Slice 29 of 60. Field of view 385x385 mm. CT slice.
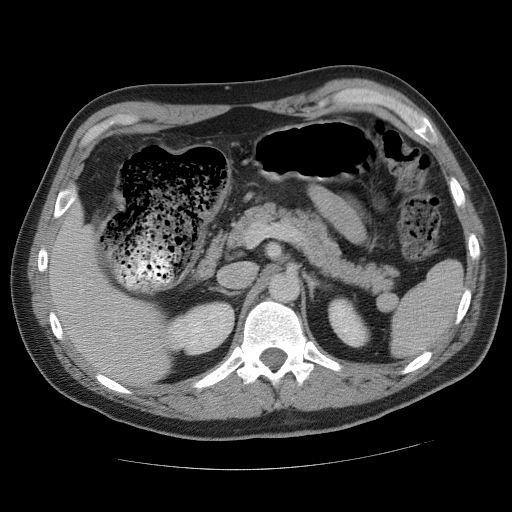 Spleen = (x1=392, y1=260, x2=463, y2=356).